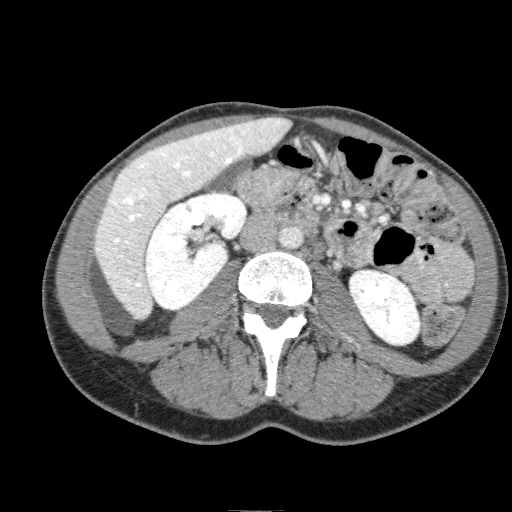

Abdomen. CT.

{
  "kidney": [
    "x1=146 y1=194 x2=245 y2=309",
    "x1=350 y1=271 x2=419 y2=344"
  ],
  "liver": [
    "x1=94 y1=116 x2=291 y2=318"
  ]
}